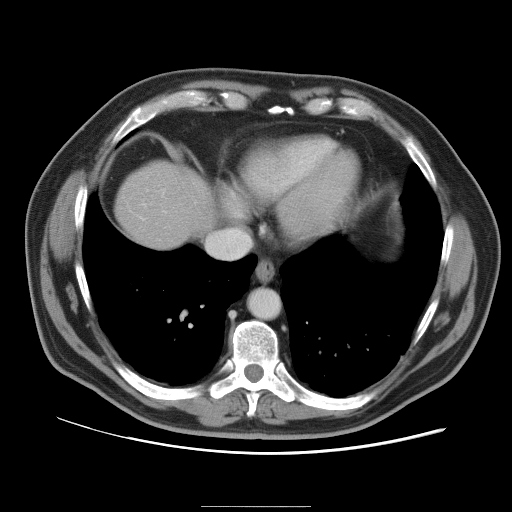
Liver. CT slice.
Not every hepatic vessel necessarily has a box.
3 hepatic vessel regions are bounded by <box>140,217,143,219</box>, <box>143,204,145,206</box>, <box>161,189,164,195</box>.